MR image, Field of view 36x47 mm, 36x47 px

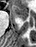 anterior_hippocampus:
  - 12,5,28,20